FLAIR MRI.
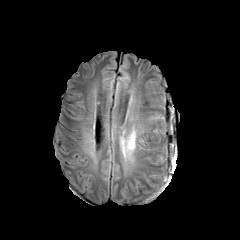
T1-weighted magnetic resonance.
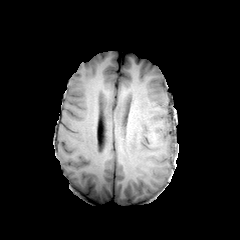
Post-contrast T1-weighted MRI.
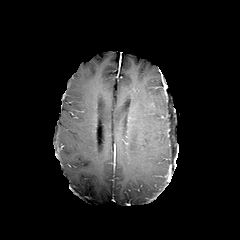
T2-weighted MRI.
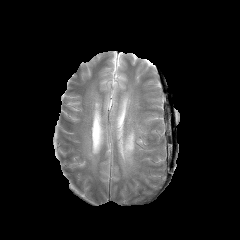
Brain
<segmentation>
  <edema>120,130,141,159</edema>
</segmentation>